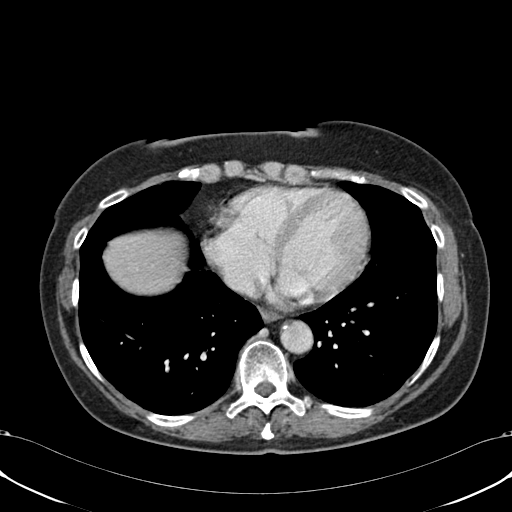
Liver; CT slice; Image size 512x512
The liver is at 105:231:181:292.